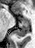 Magnetic resonance. Medial temporal lobe. {"anterior_hippocampus": ["x1=22, y1=18, x2=29, y2=22"], "posterior_hippocampus": ["x1=13, y1=23, x2=30, y2=37"]}